Abdomen; 512x512; CT; Slice index 110
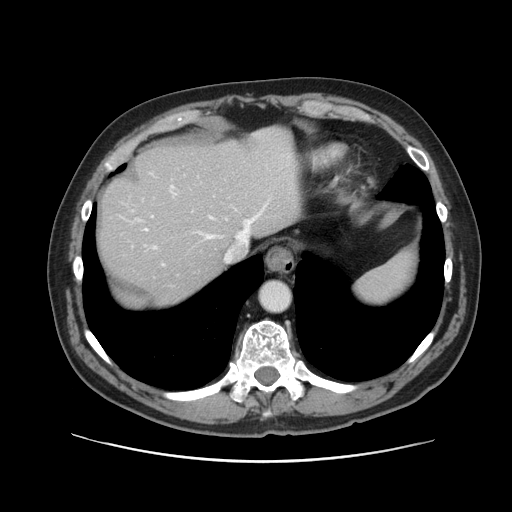
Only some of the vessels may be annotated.
7 hepatic vessel regions are located at x1=162 y1=263 x2=163 y2=265, x1=170 y1=185 x2=175 y2=195, x1=136 y1=219 x2=140 y2=221, x1=245 y1=208 x2=263 y2=228, x1=151 y1=246 x2=156 y2=248, x1=210 y1=216 x2=213 y2=218, x1=145 y1=228 x2=147 y2=230. The liver tumor is at x1=240 y1=140 x2=256 y2=151.